FLAIR magnetic resonance.
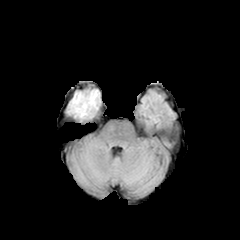
T1-weighted MR.
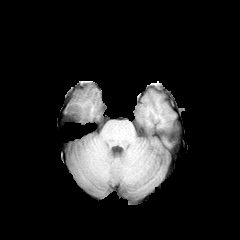
Post-contrast T1-weighted MR image.
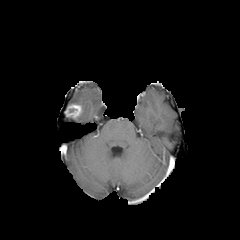
T2-weighted MRI.
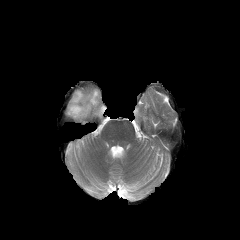
enhancing tumor: x1=65 y1=104 x2=82 y2=118 | edema: x1=69 y1=89 x2=100 y2=121